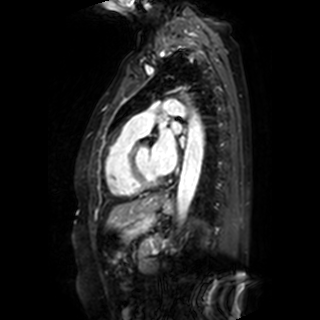 MRI. Heart.

Left atrium = box(172, 121, 181, 133); box(179, 136, 185, 146); box(152, 130, 176, 172).